512x512 px. Pelvis. CT scan slice. Slice 139/677.
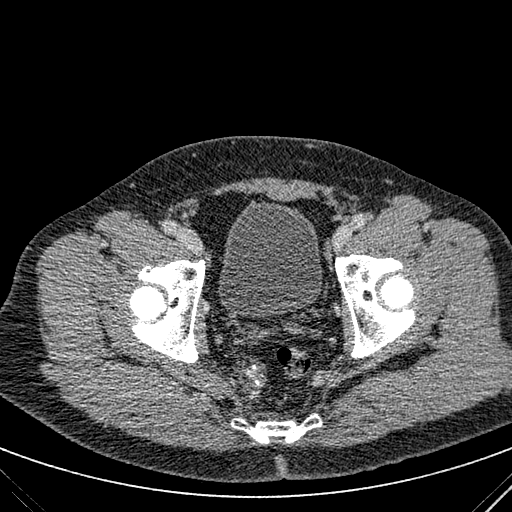
urinary bladder: (217, 199, 322, 316)